CT. Slice 15 of 41. Liver. 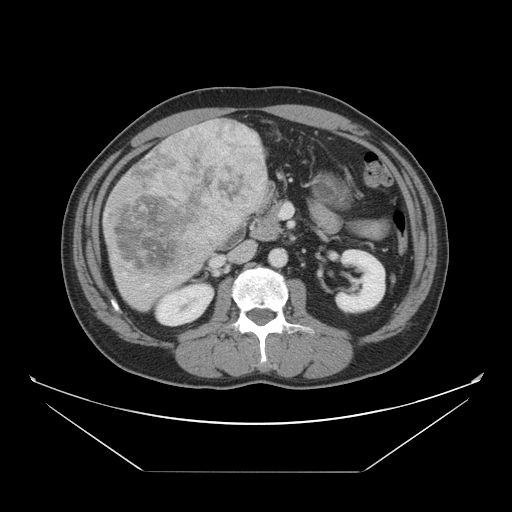
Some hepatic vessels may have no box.
hepatic_vessel:
  - region(131, 277, 135, 279)
  - region(117, 272, 126, 276)
  - region(145, 283, 149, 287)
liver_tumor:
  - region(105, 120, 267, 278)